Image size 512x512; Computed tomography; Slice index 380

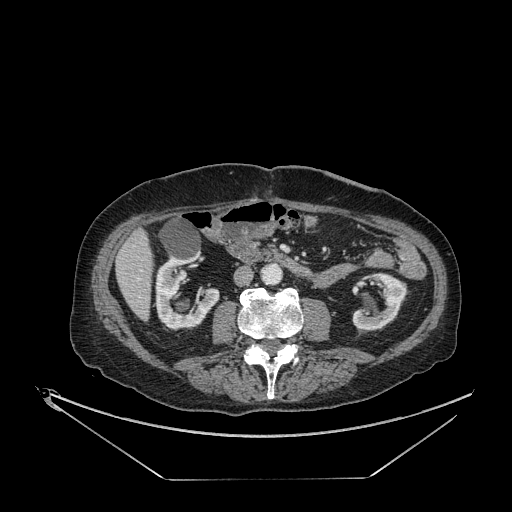 Kidney: rect(352, 281, 364, 294); rect(353, 273, 406, 329); rect(156, 256, 218, 328).
Liver: rect(116, 228, 151, 320).